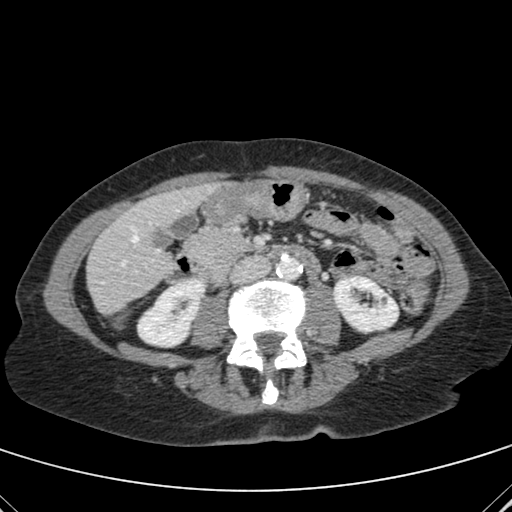 Liver, Computed tomography
Kidney: bounding box (335,277,397,330), (138,280,203,346).
Liver: bounding box (87,183,216,313).
Hepatic lesion: bounding box (147,226,173,249).